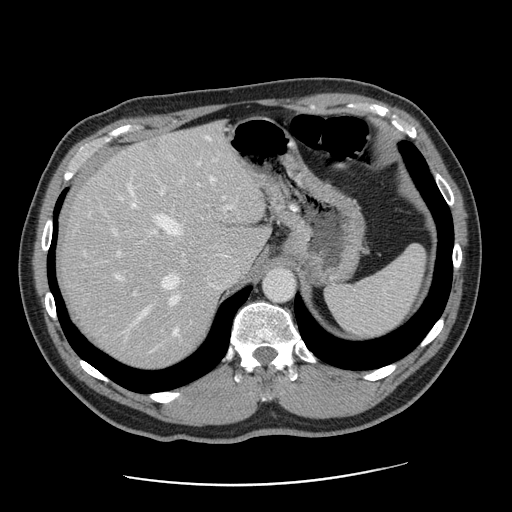

Liver; CT scan slice

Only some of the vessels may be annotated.
The principal 15 hepatic vessel regions (of 21) appear at x1=224, y1=205, x2=231, y2=210; x1=163, y1=275, x2=178, y2=288; x1=133, y1=291, x2=136, y2=294; x1=135, y1=309, x2=148, y2=321; x1=129, y1=184, x2=134, y2=198; x1=156, y1=214, x2=180, y2=234; x1=126, y1=329, x2=129, y2=334; x1=211, y1=176, x2=214, y2=180; x1=202, y1=244, x2=247, y2=283; x1=114, y1=230, x2=116, y2=234; x1=115, y1=273, x2=122, y2=278; x1=170, y1=295, x2=178, y2=304; x1=162, y1=187, x2=165, y2=192; x1=132, y1=200, x2=137, y2=206; x1=173, y1=329, x2=178, y2=335. 2 liver tumor regions are located at x1=142, y1=136, x2=162, y2=150; x1=157, y1=228, x2=166, y2=237.